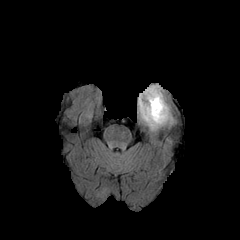
FLAIR MR.
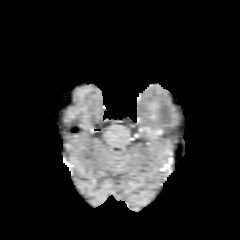
T1-weighted MRI of the same slice.
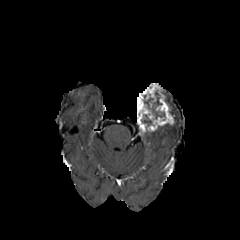
Same slice, post-contrast T1-weighted magnetic resonance.
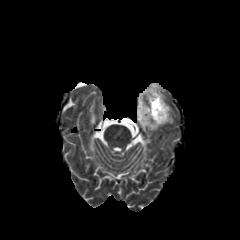
T2-weighted MRI of the same slice.
Brain | 240x240 px
The enhancing tumor is at l=137, t=85, r=174, b=130. The non-enhancing tumor core is bounded by l=142, t=89, r=165, b=123.